CT

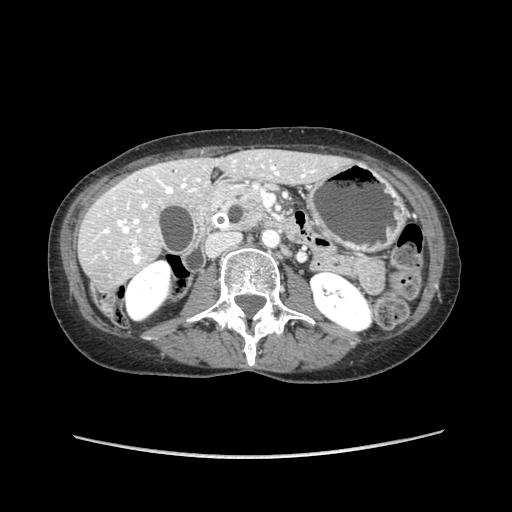
The pancreas is bounded by {"x1": 211, "y1": 186, "x2": 268, "y2": 230}. The pancreatic tumor appears at {"x1": 244, "y1": 201, "x2": 264, "y2": 222}.